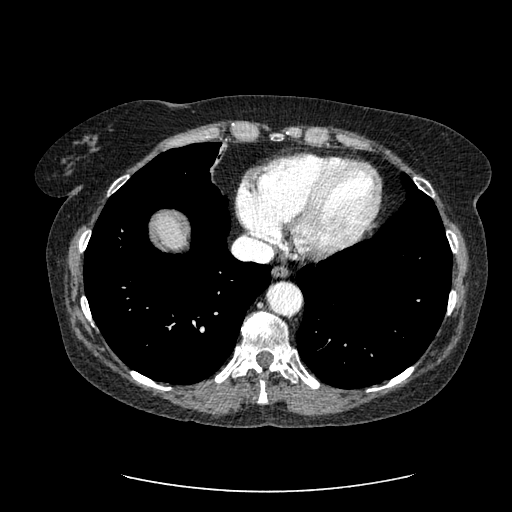 CT image; 512x512 px

liver: <bbox>152, 212, 185, 251</bbox>